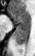 MR image

The anterior hippocampus is bounded by x1=10, y1=11, x2=29, y2=23. The posterior hippocampus is located at x1=15, y1=24, x2=29, y2=45.